Abdomen. CT. Image size 512x512.
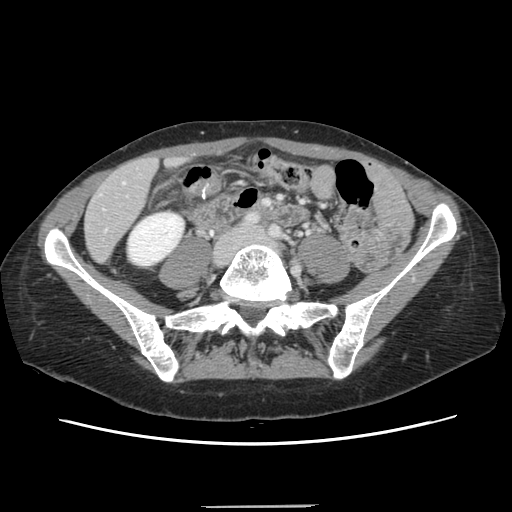

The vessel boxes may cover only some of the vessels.
Hepatic vessel — [122,181,124,184].